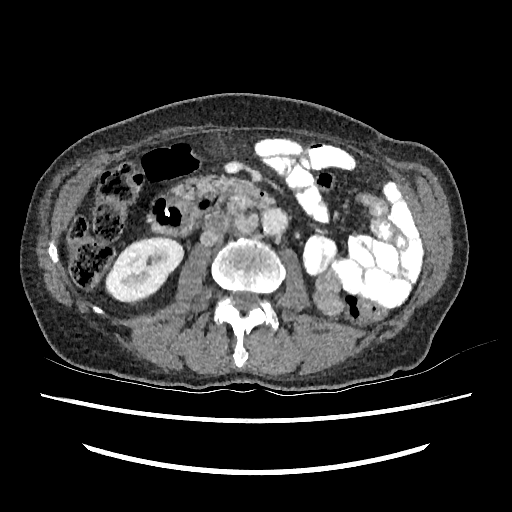

Abdomen; 512x512; Computed tomography

The kidney lies within region(106, 238, 183, 301).